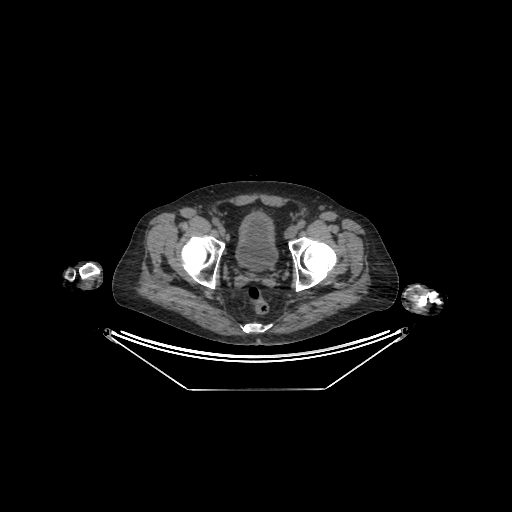 CT. Lower abdomen. * urinary bladder: <bbox>235, 210, 278, 271</bbox>